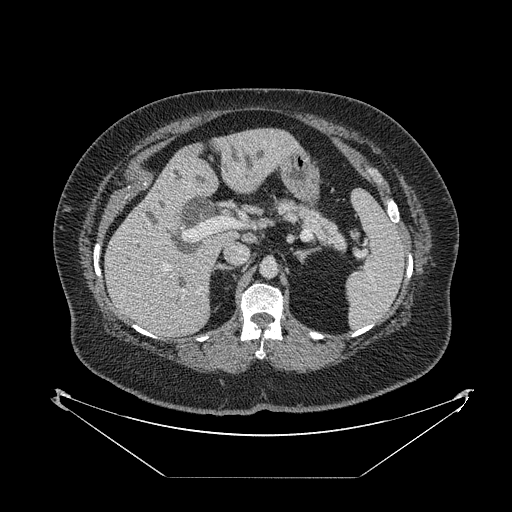

CT slice. The pancreas is bounded by (270, 196, 348, 252).